Image size 240x240. Slice 90 of 155.
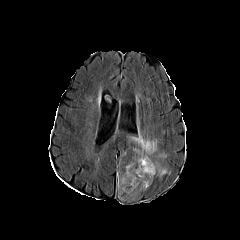
FLAIR magnetic resonance.
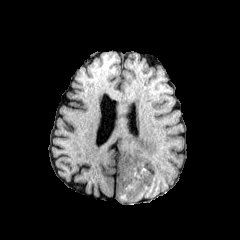
T1-weighted MR.
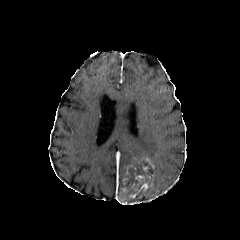
Post-contrast T1-weighted MR image.
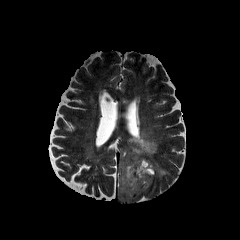
Same slice, T2-weighted magnetic resonance.
Enhancing tumor: bounding box region(142, 158, 154, 172); region(118, 157, 154, 200).
Non-enhancing tumor core: bounding box region(126, 160, 154, 188); region(124, 190, 133, 201).
Edema: bounding box region(152, 153, 170, 178); region(129, 130, 157, 159).